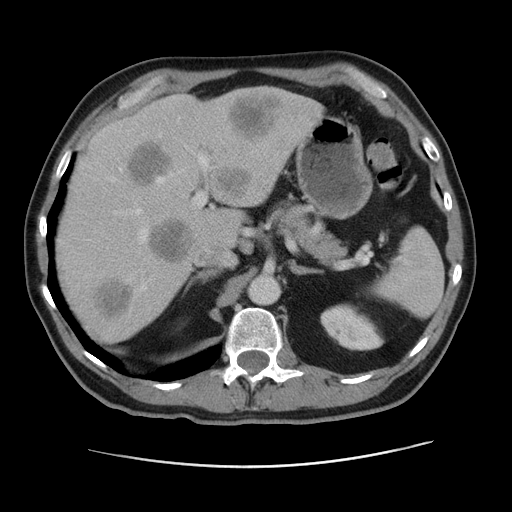 CT slice, Abdomen
Liver: bounding box 56:87:320:337.
Kidney: bounding box 320:304:383:350.
Liver lesion: bounding box 229:94:282:136, 95:282:133:320, 126:141:170:183, 217:166:254:198, 148:220:191:264.